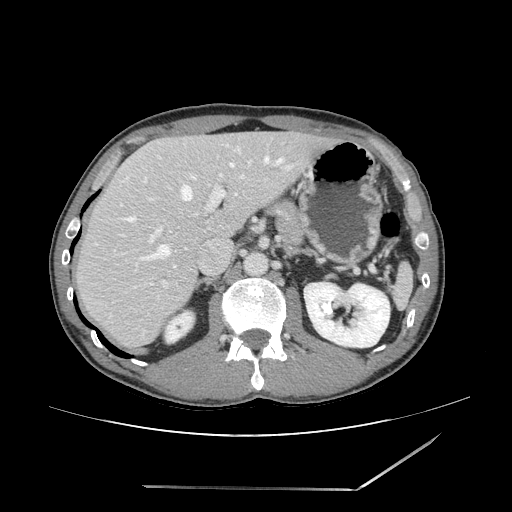

CT image

{
  "pancreas": [
    "<bbox>269, 197, 305, 249</bbox>"
  ]
}